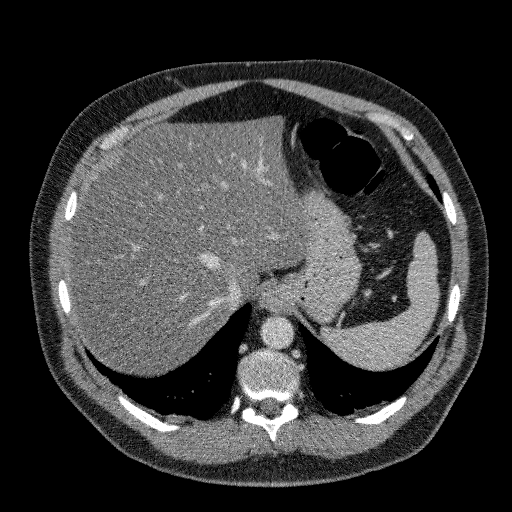

Computed tomography, 512x512, Liver
liver:
  - [69, 116, 312, 374]